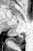

Magnetic resonance

Posterior hippocampus — left=9, top=35, right=23, bottom=45.